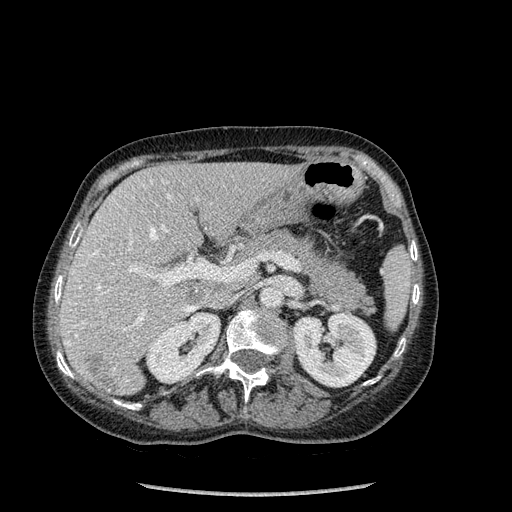 512x512 px | Computed tomography | Abdomen
The liver is bounded by 60:162:301:395. 2 hepatic lesion regions are located at 86:354:115:389, 182:287:207:305. 2 kidney regions are bounded by 294:313:375:386, 147:313:220:382. 9 bone regions appear at 363:376:379:385, 409:240:417:260, 113:399:141:409, 196:308:287:401, 394:338:405:356, 69:230:80:247, 56:351:73:377, 412:284:419:304, 54:275:63:303.